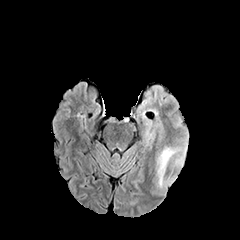
FLAIR MR image.
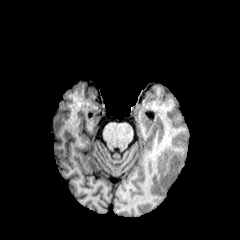
Same slice, T1-weighted magnetic resonance.
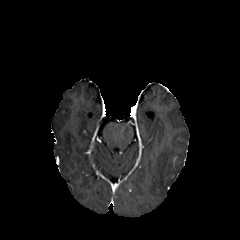
Same slice, post-contrast T1-weighted magnetic resonance.
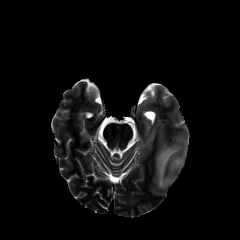
T2-weighted MR.
Findings:
• edema: 156 144 179 185